FLAIR MR image.
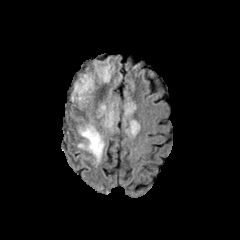
T1-weighted magnetic resonance.
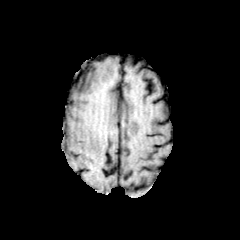
Post-contrast T1-weighted MR image.
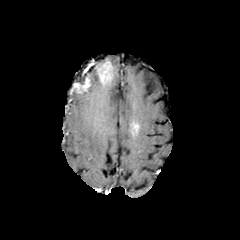
T2-weighted MR image.
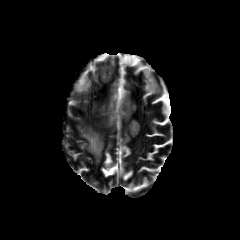
Head; 240x240
{
  "edema": [
    "78,126,104,163",
    "76,76,94,100",
    "125,103,135,115"
  ],
  "enhancing_tumor": [
    "74,76,89,91"
  ]
}